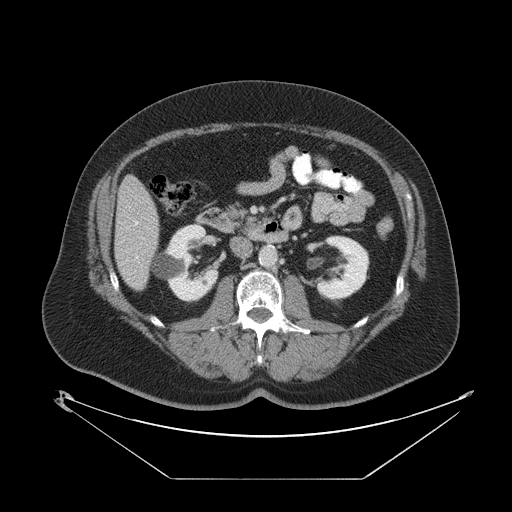

512x512 | Computed tomography | Abdomen
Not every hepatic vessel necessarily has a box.
Hepatic vessel: bounding box x1=135, y1=221, x2=137, y2=224; x1=137, y1=248, x2=138, y2=249.